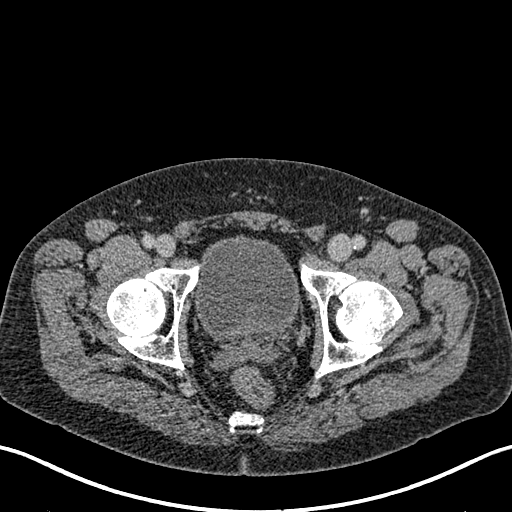

Lower abdomen. CT. The urinary bladder lies within bbox(195, 235, 299, 332).